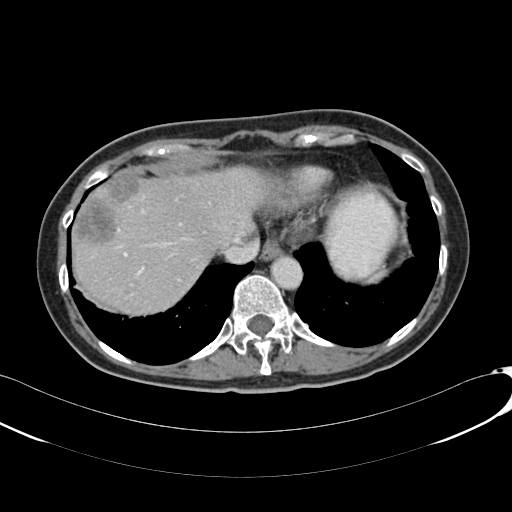 CT scan slice | Image size 512x512

The liver is bounded by [72,168,266,312]. 2 focal liver lesion regions appear at [104,175,139,204], [75,198,118,244].